Slice index 102 | Computed tomography | Image size 512x512

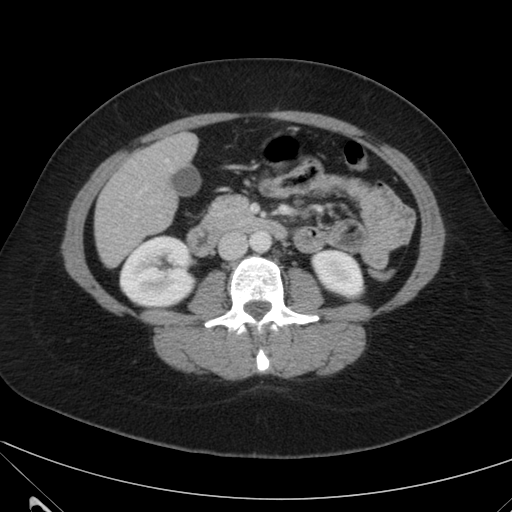 <segmentation>
  <liver>[95, 132, 197, 266]</liver>
  <kidney>[314, 251, 361, 294], [121, 237, 192, 305]</kidney>
</segmentation>